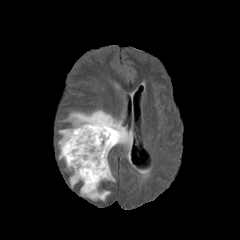
FLAIR MR image.
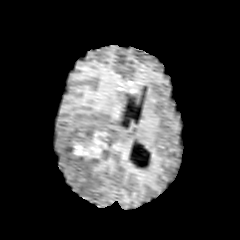
Same slice, T1-weighted MR image.
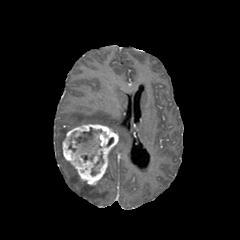
Same slice, post-contrast T1-weighted MR.
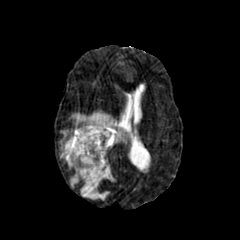
T2-weighted MR of the same slice.
240x240. Brain.
non-enhancing tumor core: (x1=72, y1=130, x2=93, y2=143) | enhancing tumor: (x1=62, y1=123, x2=118, y2=187) | edema: (x1=68, y1=110, x2=132, y2=145), (x1=103, y1=166, x2=115, y2=181), (x1=65, y1=162, x2=79, y2=187), (x1=58, y1=129, x2=69, y2=159), (x1=80, y1=183, x2=110, y2=200)